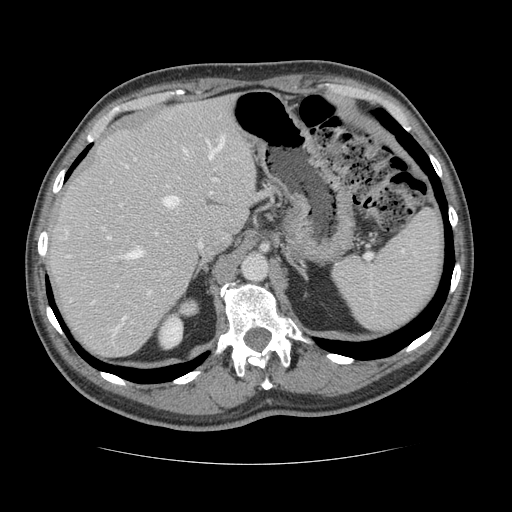
Abdomen, 512x512 px, CT scan slice
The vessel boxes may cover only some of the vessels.
The most prominent 15 hepatic vessel regions (of 18) are bounded by 111 326 118 339, 154 232 156 234, 208 134 224 158, 123 164 127 167, 103 228 105 229, 121 317 125 322, 207 140 210 145, 91 301 94 303, 121 246 142 258, 212 178 216 180, 147 291 150 294, 163 196 179 206, 66 255 69 257, 183 149 187 153, 107 235 110 238.